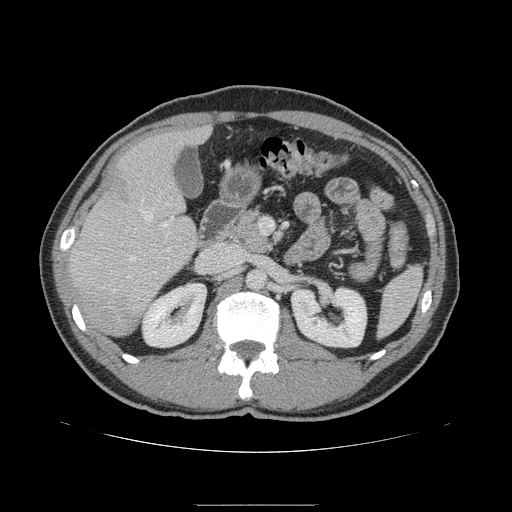
CT scan slice
The pancreas is bounded by box=[221, 209, 271, 252].